Brain
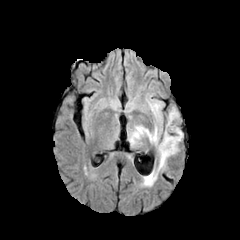
FLAIR magnetic resonance.
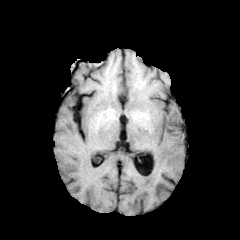
Same slice, T1-weighted MRI.
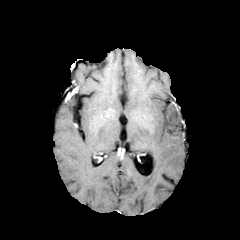
Post-contrast T1-weighted MR image.
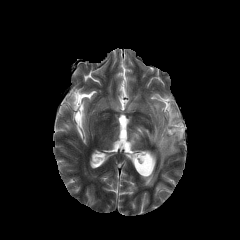
T2-weighted MR of the same slice.
<segmentation>
  <edema>128 94 183 186</edema>
</segmentation>